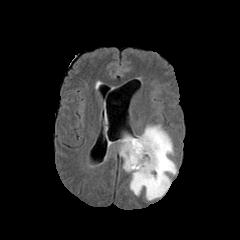
FLAIR magnetic resonance.
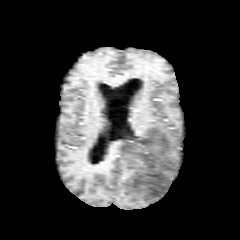
Same slice, T1-weighted magnetic resonance.
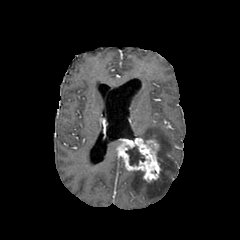
Same slice, post-contrast T1-weighted MR image.
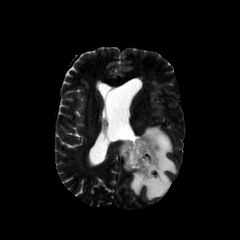
T2-weighted MRI.
Image size 240x240
{
  "edema": [
    "x1=123, y1=125, x2=176, y2=201"
  ],
  "non-enhancing_tumor_core": [
    "x1=126, y1=147, x2=144, y2=165",
    "x1=138, y1=157, x2=161, y2=184"
  ],
  "enhancing_tumor": [
    "x1=117, y1=136, x2=160, y2=182"
  ]
}